512x512; CT slice; Slice 328/761 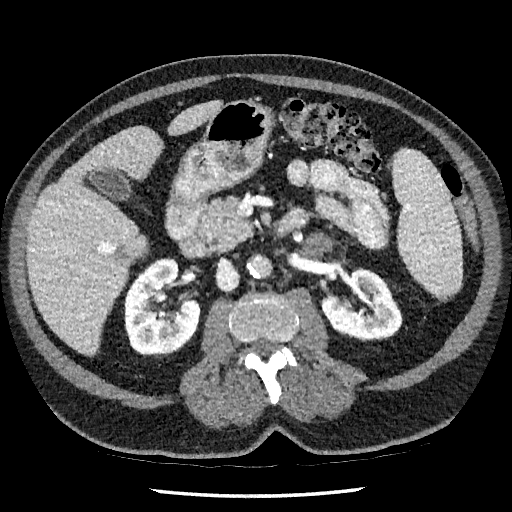
hepatic lesion: box(115, 251, 125, 259) | kidney: box(322, 270, 401, 338); box(125, 259, 199, 353) | liver: box(27, 126, 162, 354); box(169, 101, 220, 133)